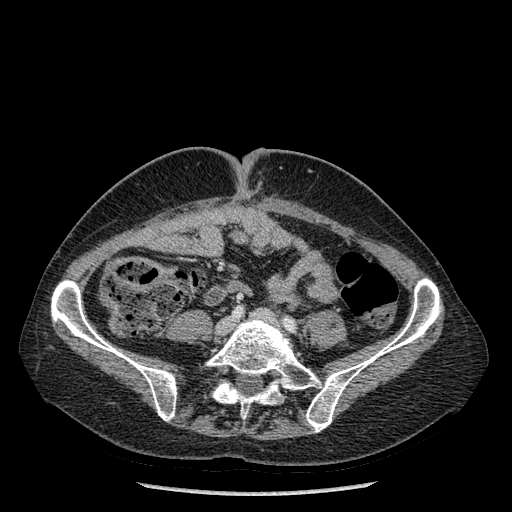 Computed tomography.

<segmentation>
  <bone>(51, 280, 176, 421), (206, 278, 441, 432)</bone>
</segmentation>